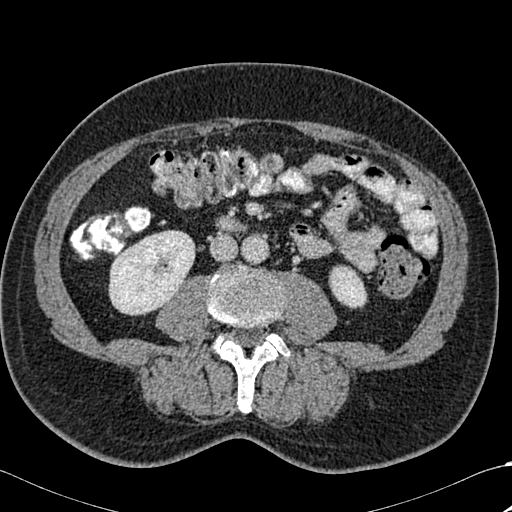 CT image, Abdomen

bone: x1=213, y1=333, x2=289, y2=412; x1=206, y1=265, x2=286, y2=330 | kidney: x1=109, y1=231, x2=194, y2=314; x1=331, y1=267, x2=365, y2=306